512x512, CT, Abdomen, Slice 36/45 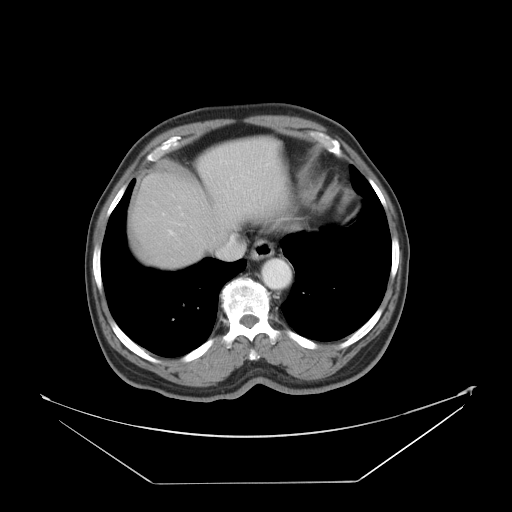 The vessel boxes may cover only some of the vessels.
8 hepatic vessel regions are located at <box>230,177,232,179</box>, <box>216,243,239,260</box>, <box>168,230,174,235</box>, <box>240,173,244,182</box>, <box>230,187,238,190</box>, <box>178,206,180,208</box>, <box>220,152,231,163</box>, <box>181,225,184,225</box>.